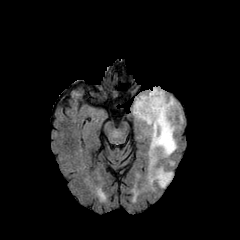
FLAIR MR image.
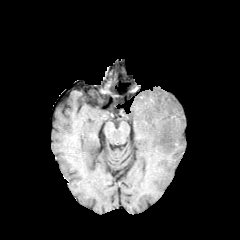
T1-weighted MR.
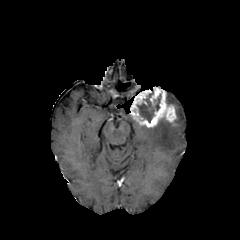
Same slice, post-contrast T1-weighted MRI.
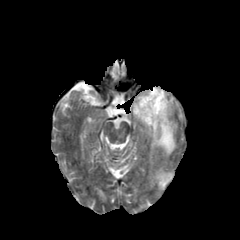
Same slice, T2-weighted MR image.
Image size 240x240
3 edema regions are bounded by 168:96:182:121, 148:120:177:164, 154:168:172:186. The non-enhancing tumor core is at 137:99:153:122. The enhancing tumor appears at 130:87:175:127.